Liver, CT, Slice 27 of 105, 512x512 px 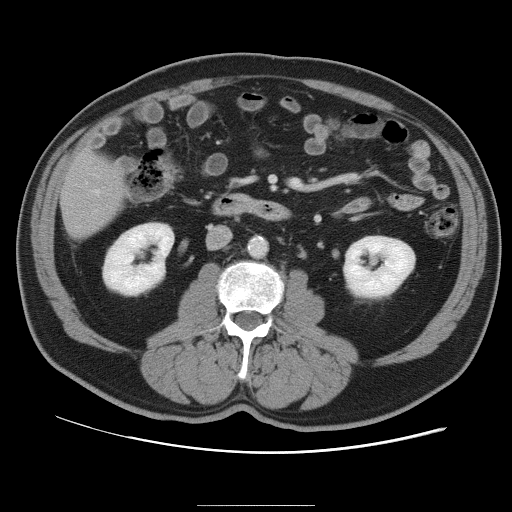 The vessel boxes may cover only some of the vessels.
Annotated regions:
- hepatic vessel: 95, 210, 96, 211; 94, 191, 99, 194